Image size 512x512. Field of view 496 mm wide, 0.80 mm slice spacing. Computed tomography.

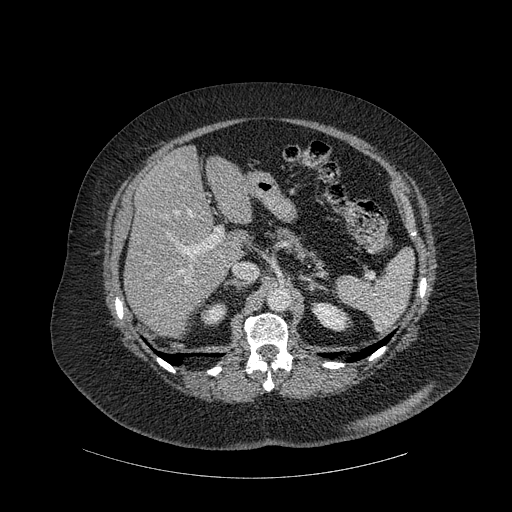
2 liver regions appear at x1=124, y1=145, x2=246, y2=338; x1=207, y1=156, x2=252, y2=223. 8 bone regions are located at x1=207, y1=367, x2=221, y2=375; x1=369, y1=346, x2=385, y2=360; x1=115, y1=298, x2=123, y2=318; x1=323, y1=362, x2=343, y2=368; x1=263, y1=371, x2=273, y2=390; x1=419, y1=278, x2=426, y2=297; x1=157, y1=358, x2=175, y2=372; x1=244, y1=313, x2=292, y2=373. 3 lung regions appear at x1=155, y1=351, x2=185, y2=365; x1=347, y1=334, x2=391, y2=361; x1=321, y1=353, x2=339, y2=357. 2 kidney regions appear at x1=313, y1=303, x2=346, y2=329; x1=204, y1=305, x2=224, y2=323.